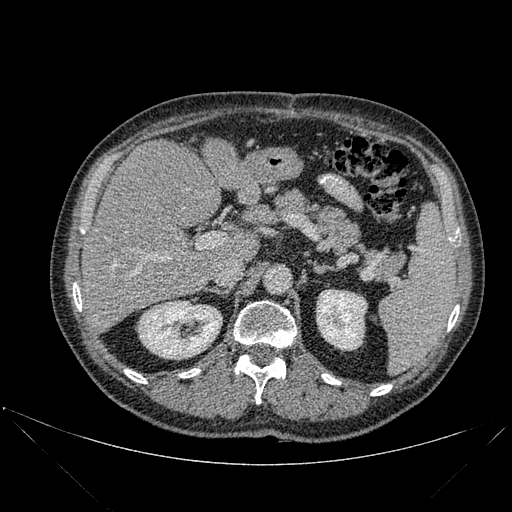 CT scan slice
liver:
  - [x1=79, y1=139, x2=221, y2=332]
  - [x1=236, y1=230, x2=257, y2=261]
  - [x1=237, y1=181, x2=259, y2=204]
  - [x1=202, y1=137, x2=243, y2=188]
bone:
  - [x1=235, y1=355, x2=285, y2=403]
  - [x1=124, y1=369, x2=146, y2=383]
  - [x1=448, y1=305, x2=459, y2=330]
  - [x1=234, y1=301, x2=296, y2=347]
  - [x1=73, y1=283, x2=81, y2=311]
  - [x1=322, y1=374, x2=340, y2=384]
  - [x1=449, y1=229, x2=458, y2=241]
  - [x1=370, y1=384, x2=392, y2=395]
  - [x1=179, y1=368, x2=200, y2=377]
kidney:
  - [x1=138, y1=301, x2=221, y2=359]
  - [x1=316, y1=289, x2=366, y2=350]